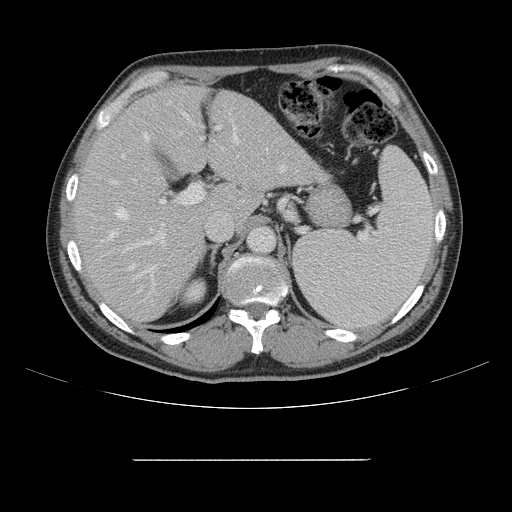
Computed tomography | Abdomen
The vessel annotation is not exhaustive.
The top 15 hepatic vessel regions (of 22) are located at box=[144, 133, 148, 141]; box=[132, 231, 164, 246]; box=[183, 113, 191, 121]; box=[279, 166, 284, 171]; box=[200, 136, 204, 139]; box=[160, 198, 165, 203]; box=[117, 208, 127, 218]; box=[233, 126, 238, 143]; box=[130, 265, 135, 269]; box=[121, 249, 126, 253]; box=[108, 230, 117, 239]; box=[177, 181, 203, 205]; box=[142, 266, 155, 294]; box=[132, 274, 139, 281]; box=[213, 126, 220, 129].